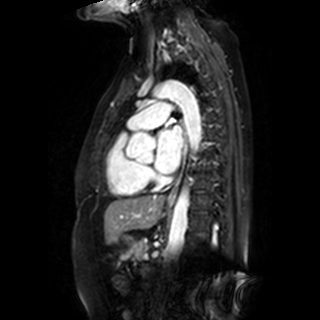 Heart; MR

left atrium: [154,125,182,173]